CT slice, Slice 136 of 181

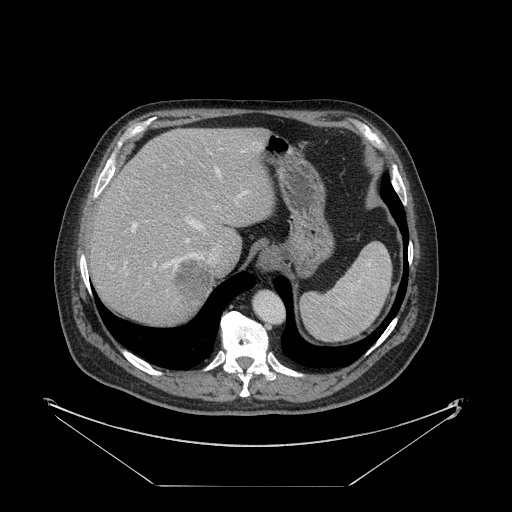

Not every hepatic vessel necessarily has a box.
{"hepatic_vessel": ["[185,238,188,241]", "[153,262,155,266]", "[215,167,219,174]", "[200,255,202,257]", "[125,260,126,262]", "[130,223,137,231]", "[237,192,244,197]"], "liver_tumor": ["[173,260,212,302]"]}